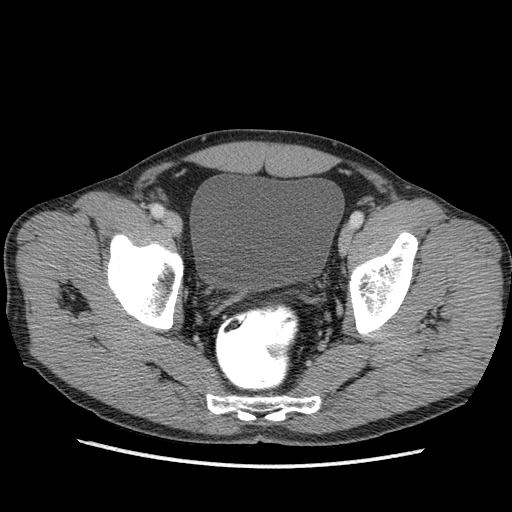 Pelvis | CT image
The urinary bladder is located at 190:173:344:290.